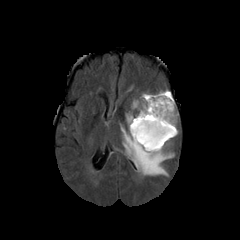
FLAIR MR.
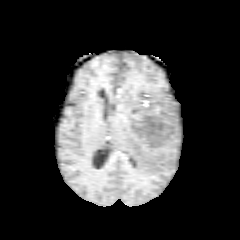
Same slice, T1-weighted MRI.
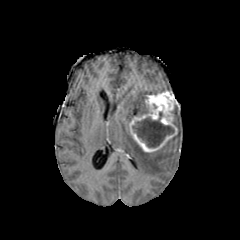
Same slice, post-contrast T1-weighted MRI.
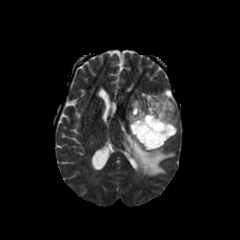
T2-weighted MR image.
240x240 px | Head
Edema = l=121, t=126, r=174, b=175; l=126, t=112, r=134, b=126; l=131, t=100, r=147, b=115.
Enhancing tumor = l=129, t=90, r=177, b=152.
Non-enhancing tumor core = l=132, t=116, r=174, b=147.